Brain, Image size 240x240
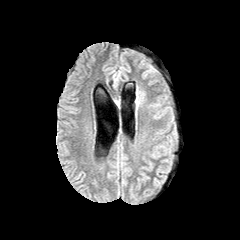
FLAIR MRI.
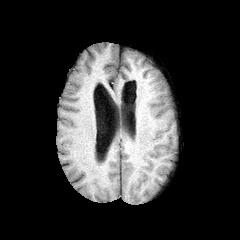
T1-weighted MR of the same slice.
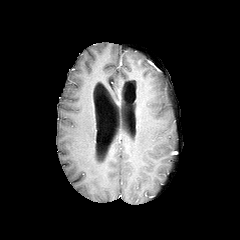
Post-contrast T1-weighted MR of the same slice.
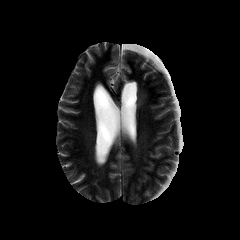
T2-weighted magnetic resonance.
Edema: box=[135, 89, 143, 107].